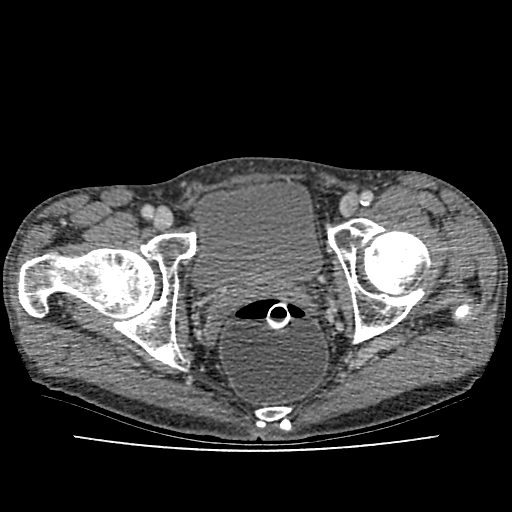 CT slice | Lower abdomen
<segmentation>
  <urinary_bladder>(191,180,322,298)</urinary_bladder>
</segmentation>